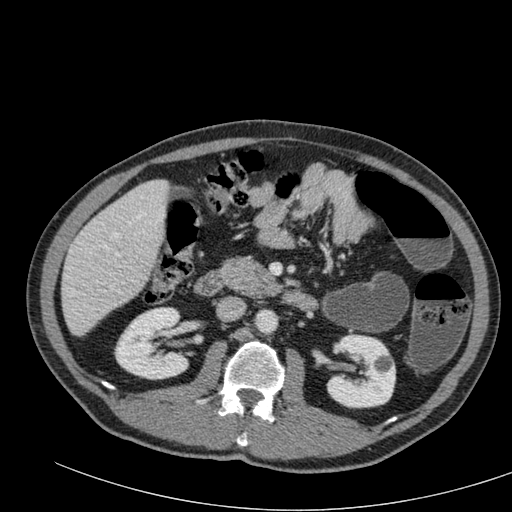
CT image
2 kidney regions appear at box(327, 335, 395, 407); box(116, 308, 187, 378). The liver appears at box(61, 180, 168, 335).